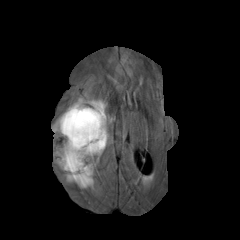
FLAIR MR.
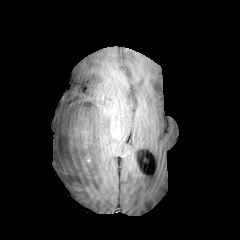
T1-weighted MR.
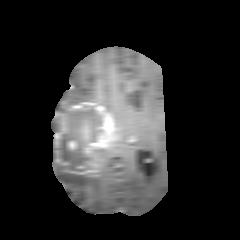
Post-contrast T1-weighted MR image.
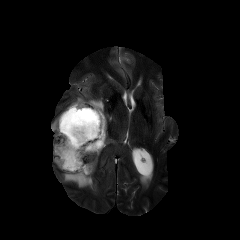
Same slice, T2-weighted MR image.
240x240; Head
• edema: left=62, top=173, right=95, bottom=188; left=51, top=86, right=107, bottom=133
• enhancing tumor: left=55, top=114, right=68, bottom=145; left=68, top=141, right=78, bottom=149; left=68, top=102, right=113, bottom=173
• non-enhancing tumor core: left=55, top=109, right=95, bottom=174